FLAIR magnetic resonance.
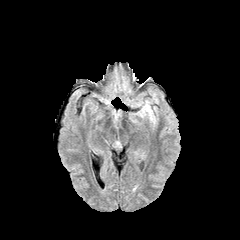
T1-weighted magnetic resonance.
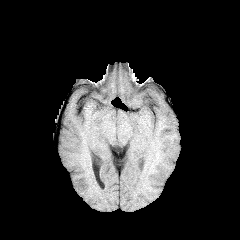
Post-contrast T1-weighted magnetic resonance.
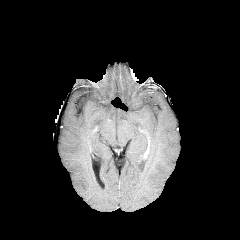
T2-weighted MR.
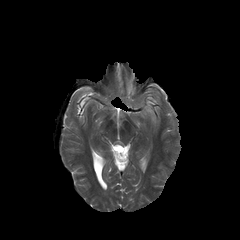
Edema: x1=137 y1=99 x2=153 y2=120.